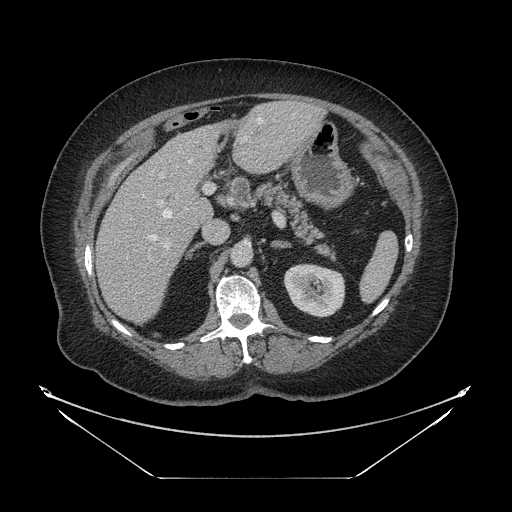

Abdomen | Computed tomography | 512x512 px

{
  "pancreas": [
    "255,181,334,259"
  ]
}